Slice 547 of 846. Computed tomography. 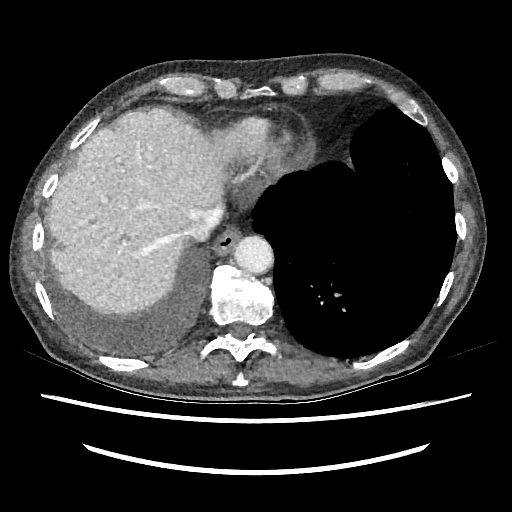
Liver at bbox=[46, 110, 248, 311].